Image size 512x512; Abdomen; CT

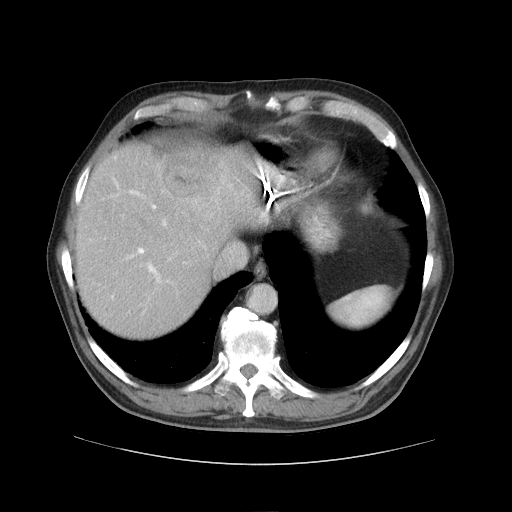
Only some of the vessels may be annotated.
Hepatic vessel: bounding box [137, 248, 144, 254], [147, 263, 150, 266], [151, 267, 158, 280], [129, 191, 143, 197], [151, 203, 156, 209], [162, 220, 165, 226].
Liver tumor: bounding box [163, 150, 220, 197].